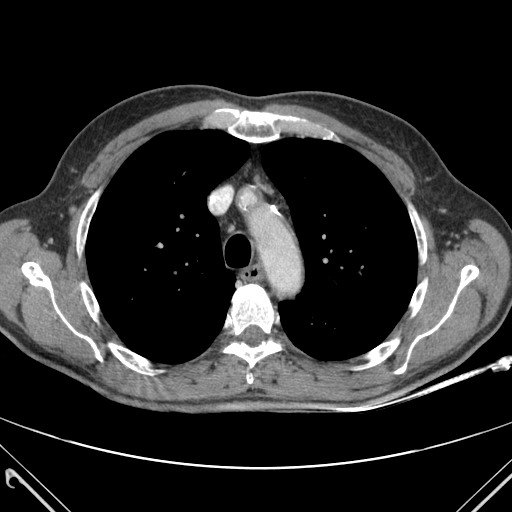 CT | Image size 512x512

<segmentation>
  <bone>22 262 102 361, 395 363 406 373, 411 211 426 262, 216 109 299 142, 409 265 478 352, 81 283 98 320, 223 340 281 367, 410 280 427 315, 247 374 252 383, 77 193 97 252, 109 343 152 374, 365 339 399 367, 225 284 273 334</bone>
  <lung>86 130 249 363, 262 138 417 360</lung>
</segmentation>